Slice index 107 | Magnetic resonance | Image size 320x320 | Heart
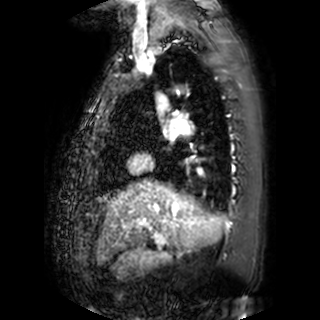

{"left_atrium": ["box=[169, 128, 176, 136]"]}